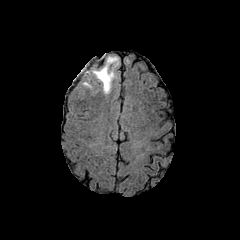
FLAIR MR image.
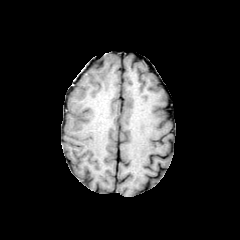
T1-weighted magnetic resonance.
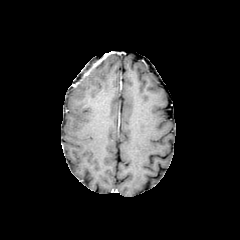
Post-contrast T1-weighted MRI.
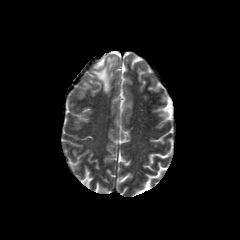
T2-weighted MR image.
240x240
{
  "edema": [
    "(83,54,118,93)"
  ]
}